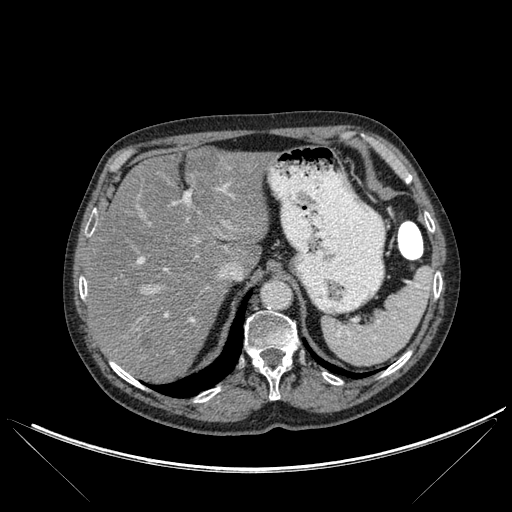

CT slice.

Segmented structures:
* hepatic lesion: {"x1": 188, "y1": 148, "x2": 218, "y2": 172}, {"x1": 140, "y1": 334, "x2": 156, "y2": 348}
* bone: {"x1": 322, "y1": 372, "x2": 342, "y2": 384}, {"x1": 195, "y1": 387, "x2": 220, "y2": 402}, {"x1": 382, "y1": 351, "x2": 410, "y2": 376}, {"x1": 110, "y1": 362, "x2": 143, "y2": 388}, {"x1": 79, "y1": 277, "x2": 87, "y2": 298}, {"x1": 403, "y1": 172, "x2": 411, "y2": 182}, {"x1": 424, "y1": 212, "x2": 434, "y2": 231}, {"x1": 245, "y1": 311, "x2": 297, "y2": 399}, {"x1": 433, "y1": 272, "x2": 442, "y2": 297}
* liver: {"x1": 87, "y1": 146, "x2": 267, "y2": 383}
* lung: {"x1": 149, "y1": 291, "x2": 250, "y2": 397}, {"x1": 305, "y1": 342, "x2": 371, "y2": 378}